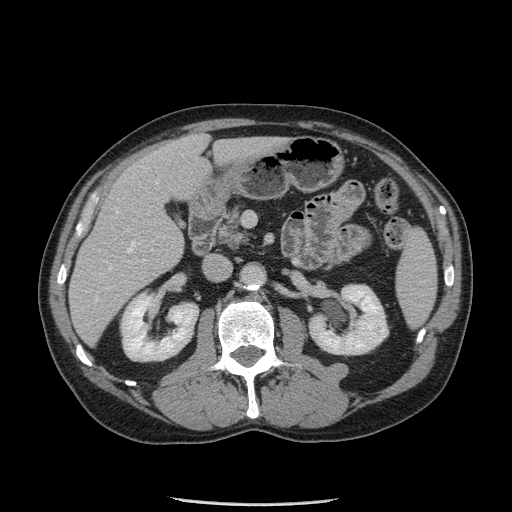

Computed tomography
pancreas:
  - [x1=217, y1=207, x2=249, y2=249]